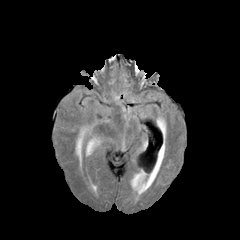
FLAIR magnetic resonance.
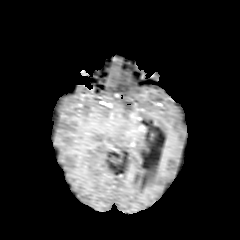
T1-weighted MR.
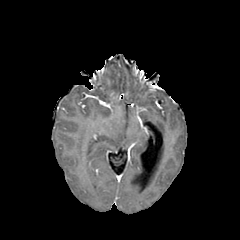
Post-contrast T1-weighted magnetic resonance.
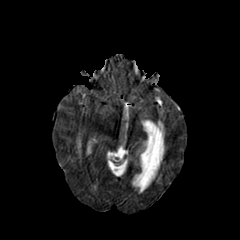
T2-weighted MR image of the same slice.
Head.
Edema at {"x1": 77, "y1": 139, "x2": 81, "y2": 159}.